CT image.
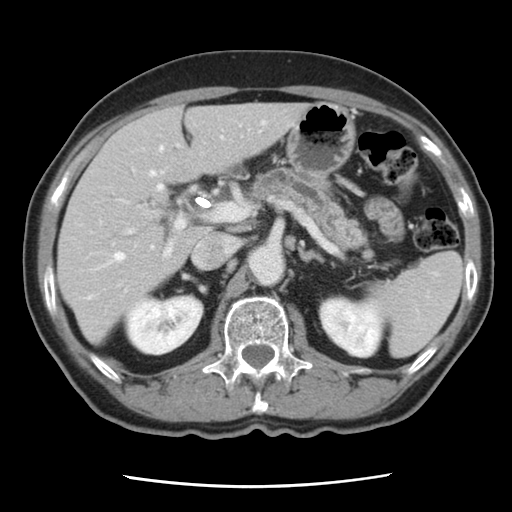 - pancreas: bbox(252, 169, 366, 250)